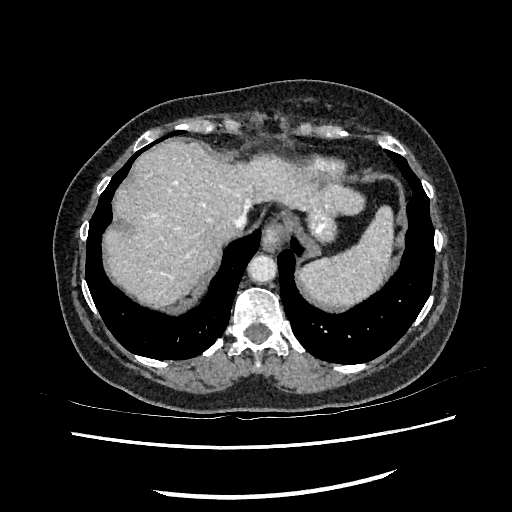
CT image, 512x512 px, Liver
{"liver": ["<bbox>105, 141, 362, 303</bbox>"]}